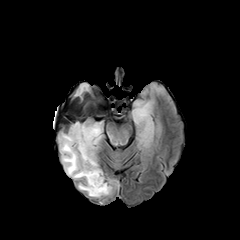
FLAIR magnetic resonance.
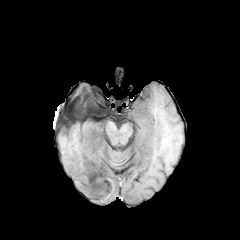
T1-weighted MRI.
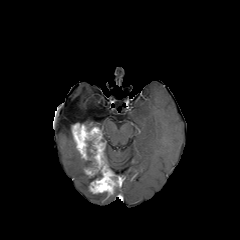
Post-contrast T1-weighted MR of the same slice.
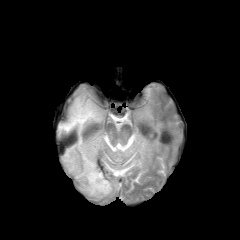
Same slice, T2-weighted magnetic resonance.
240x240 px.
Enhancing tumor = (84,168,95,176), (89,170,118,193), (72,123,103,159).
Edema = (59,127,107,199), (132,102,152,125), (66,114,100,128).
Non-enhancing tumor core = (82,140,122,185).